Image width 472 mm, CT
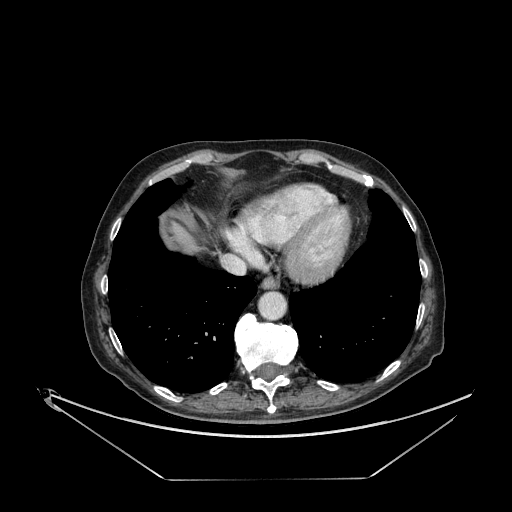
The liver is located at rect(172, 221, 203, 252).